Slice 350/366 | Computed tomography | Liver
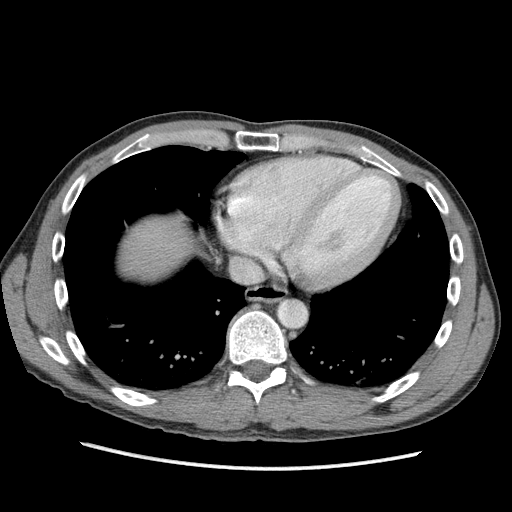 The liver is located at box(119, 214, 195, 280).